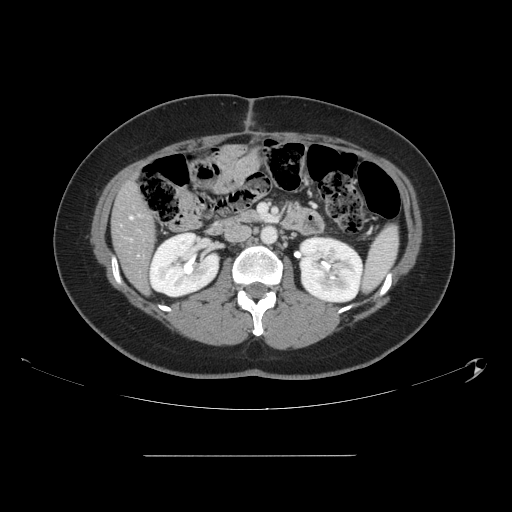 CT scan slice, 512x512 px
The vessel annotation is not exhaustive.
Annotated regions:
• hepatic vessel: bbox=[130, 217, 132, 219]